CT slice, Abdomen

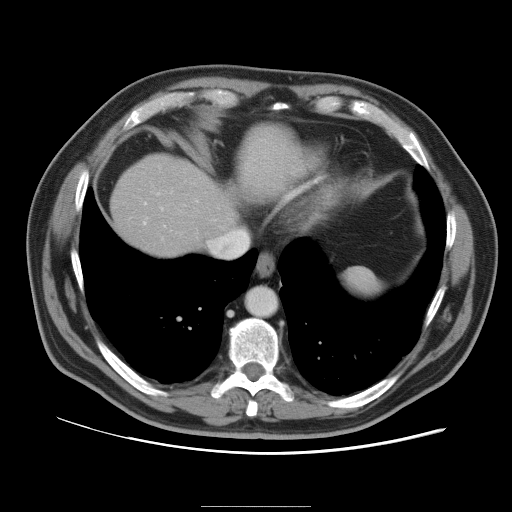
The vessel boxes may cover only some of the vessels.
hepatic vessel: box(143, 217, 147, 224); box(157, 192, 159, 194); box(161, 207, 162, 209)